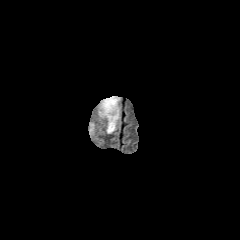
FLAIR MRI.
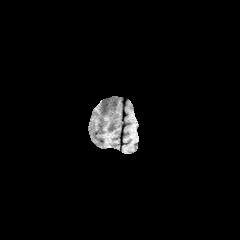
T1-weighted MR.
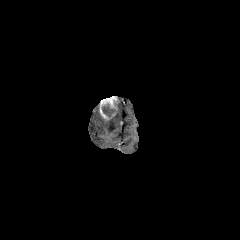
Same slice, post-contrast T1-weighted MR.
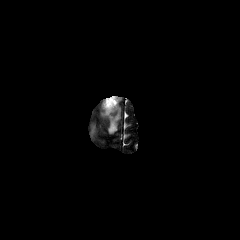
Same slice, T2-weighted magnetic resonance.
240x240 px, Brain
The enhancing tumor is located at 100, 96, 117, 118. 2 edema regions appear at 89, 122, 95, 137; 106, 103, 120, 133.